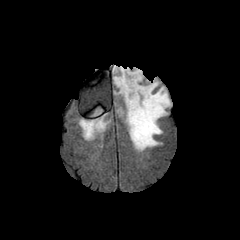
FLAIR MRI.
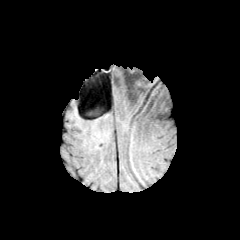
T1-weighted magnetic resonance of the same slice.
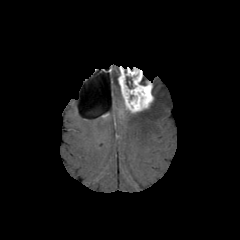
Post-contrast T1-weighted MR of the same slice.
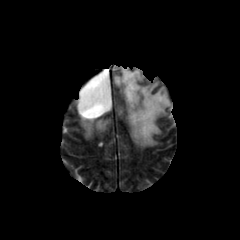
T2-weighted magnetic resonance.
Brain; 240x240 px
4 edema regions are located at (left=90, top=106, right=101, bottom=116), (left=118, top=87, right=171, bottom=149), (left=80, top=118, right=106, bottom=137), (left=112, top=66, right=119, bottom=87). The enhancing tumor appears at (left=118, top=68, right=153, bottom=111). 2 non-enhancing tumor core regions are bounded by (left=126, top=76, right=132, bottom=88), (left=139, top=74, right=150, bottom=85).